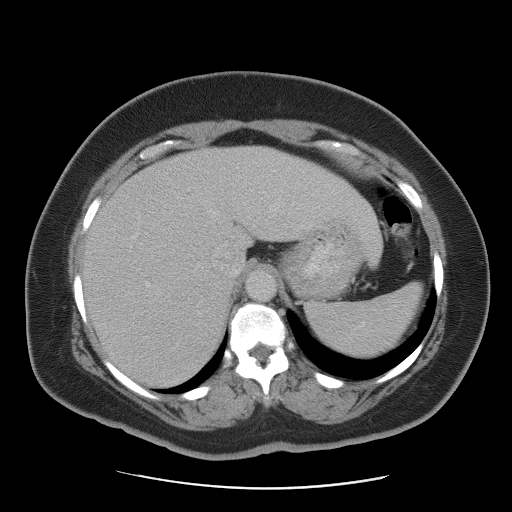

Computed tomography
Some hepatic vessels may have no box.
<segmentation>
  <hepatic_vessel>box(134, 235, 136, 237); box(215, 248, 219, 255)</hepatic_vessel>
</segmentation>